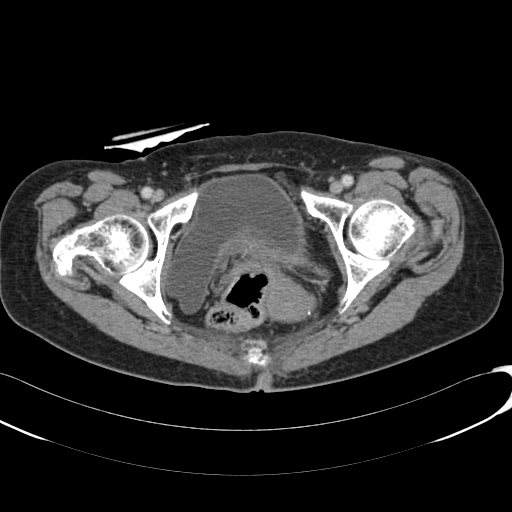

Lower abdomen, Computed tomography
<segmentation>
  <urinary_bladder>region(165, 174, 301, 313)</urinary_bladder>
</segmentation>